Slice 58 of 155.
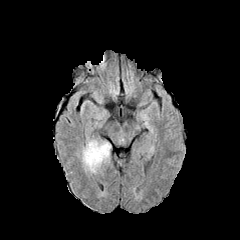
FLAIR MRI.
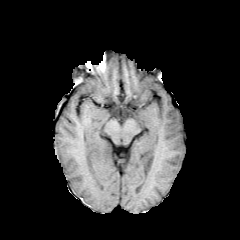
T1-weighted magnetic resonance.
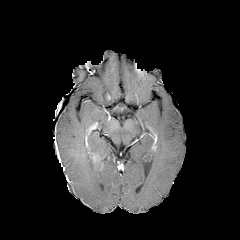
Same slice, post-contrast T1-weighted MR.
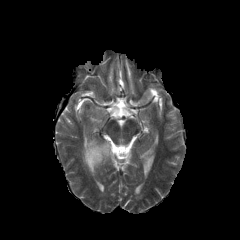
T2-weighted MR image.
Enhancing tumor at l=89, t=151, r=101, b=163.
Edema at l=79, t=138, r=111, b=175.